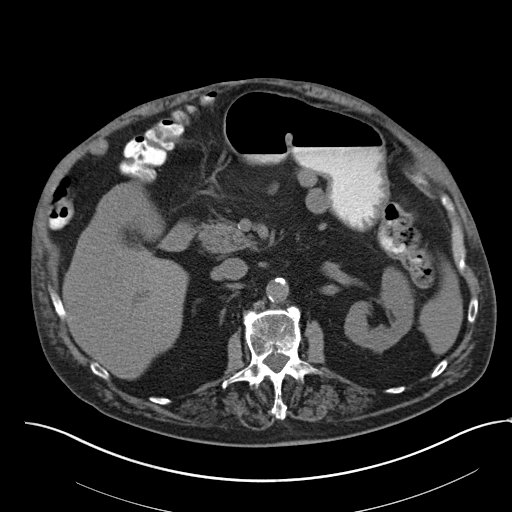
Computed tomography
Spleen — region(422, 253, 461, 351).